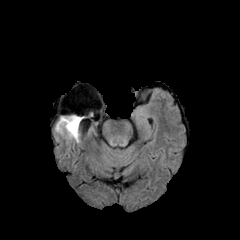
FLAIR MRI.
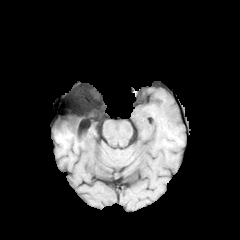
T1-weighted MR.
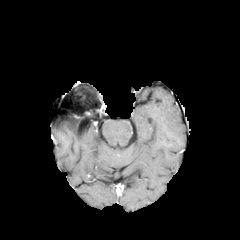
Same slice, post-contrast T1-weighted MRI.
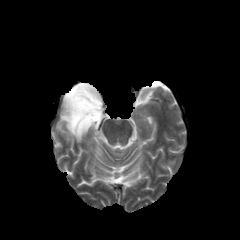
T2-weighted magnetic resonance.
Brain
non-enhancing_tumor_core:
  - box(61, 111, 97, 133)
edema:
  - box(54, 116, 81, 147)